CT; 512x512 px; Slice 105 of 124 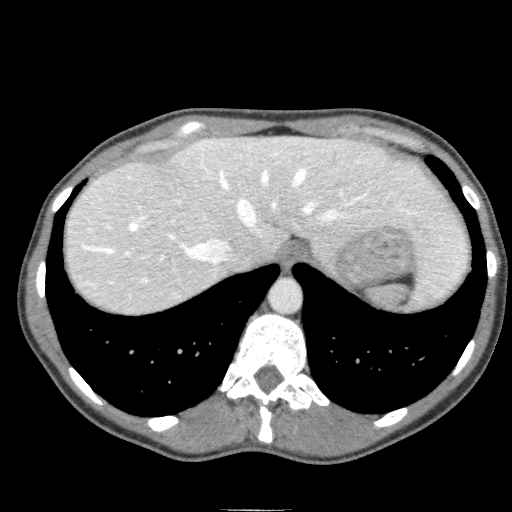
Segmented structures:
* liver: 66:135:467:315